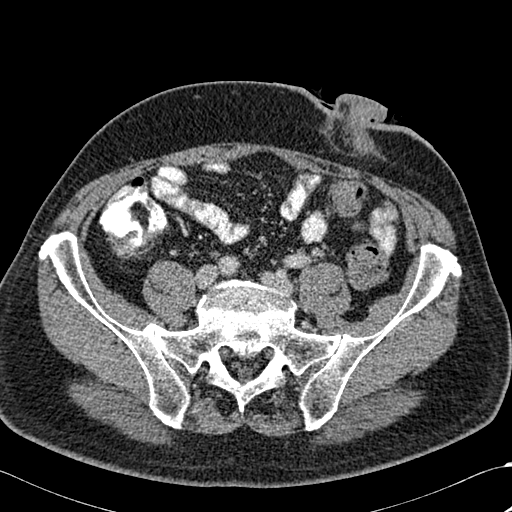 CT

bone: 39:232:460:430